Abdomen; CT slice; Slice 84 of 95; 512x512 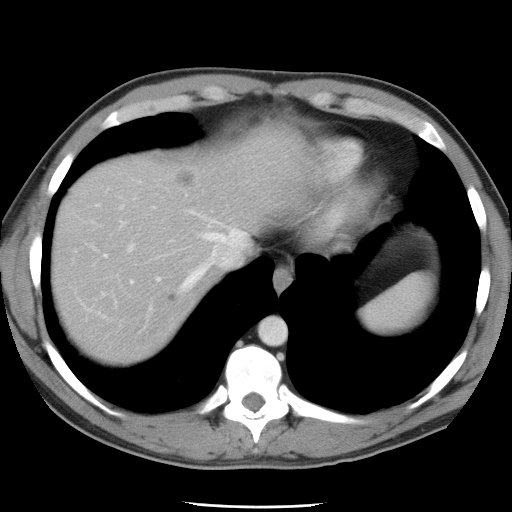
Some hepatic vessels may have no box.
• hepatic vessel: (178, 209, 247, 290), (128, 244, 133, 251), (121, 221, 124, 224), (103, 254, 106, 257), (156, 277, 160, 280), (130, 281, 132, 283)